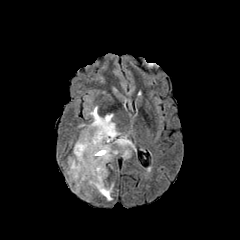
FLAIR MRI.
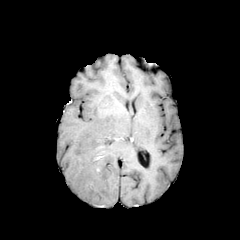
T1-weighted MR of the same slice.
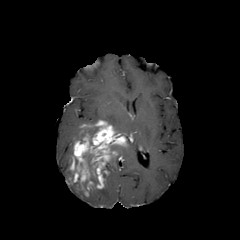
Post-contrast T1-weighted MRI of the same slice.
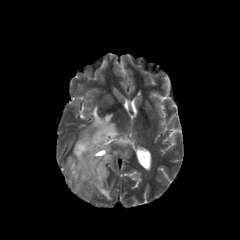
T2-weighted MR image of the same slice.
Head
7 edema regions are located at <bbox>128, 140, 136, 151</bbox>, <bbox>85, 106, 117, 129</bbox>, <bbox>77, 128, 89, 140</bbox>, <bbox>93, 183, 113, 200</bbox>, <bbox>118, 147, 130, 159</bbox>, <bbox>67, 156, 71, 177</bbox>, <bbox>71, 183, 80, 193</bbox>. 2 non-enhancing tumor core regions are located at <bbox>82, 154, 99, 186</bbox>, <bbox>85, 126, 98, 137</bbox>. The enhancing tumor appears at <bbox>70, 120, 128, 189</bbox>.